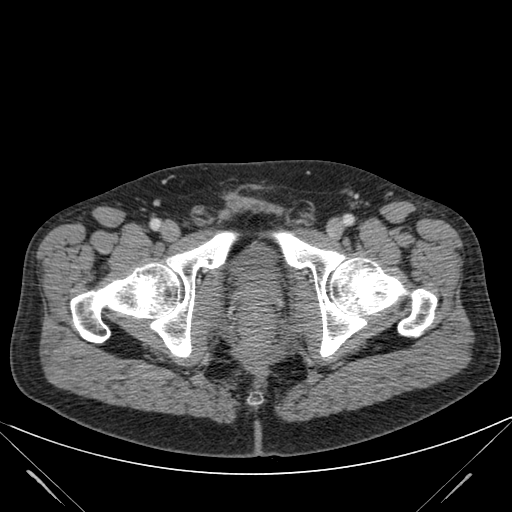
Image size 512x512 | CT image
The urinary bladder is bounded by bbox=[225, 241, 283, 310].